Slice 567/671 | CT scan slice

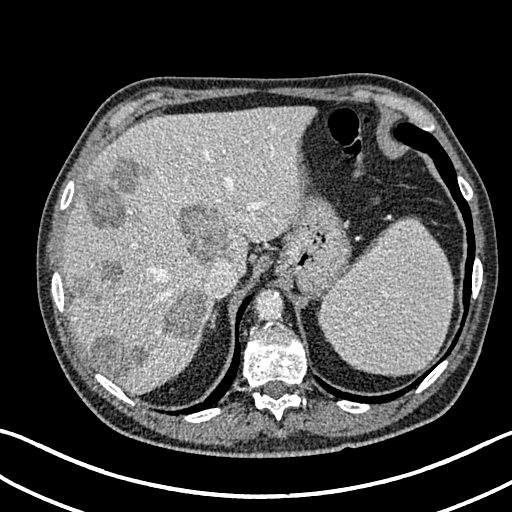 {
  "liver_lesion": [
    "region(83, 175, 127, 231)",
    "region(101, 259, 122, 283)",
    "region(162, 291, 208, 340)",
    "region(181, 203, 229, 263)",
    "region(89, 332, 147, 379)",
    "region(73, 278, 90, 297)",
    "region(112, 157, 152, 191)"
  ],
  "liver": [
    "region(64, 107, 317, 394)"
  ]
}